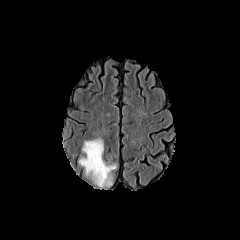
FLAIR MRI.
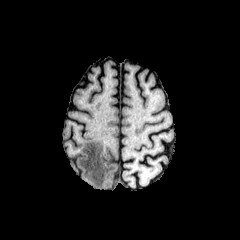
T1-weighted MRI.
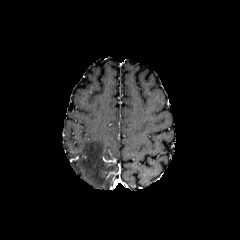
Post-contrast T1-weighted MR.
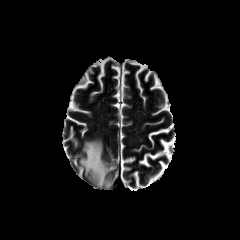
Same slice, T2-weighted MRI.
240x240
The edema appears at {"x1": 79, "y1": 138, "x2": 116, "y2": 189}.